CT image, 512x512, Slice 36/151, Liver
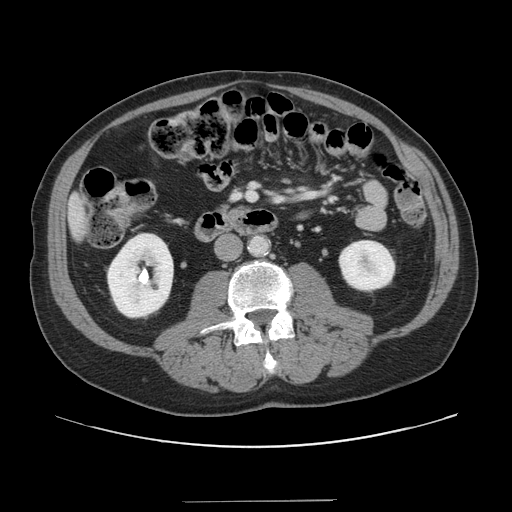

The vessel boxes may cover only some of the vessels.
<segmentation>
  <hepatic_vessel><bbox>248, 192, 255, 199</bbox>, <bbox>235, 194, 239, 196</bbox></hepatic_vessel>
</segmentation>